CT scan slice. Image size 512x512.

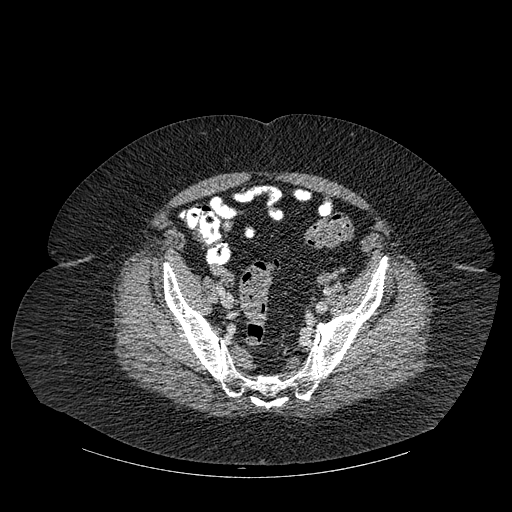
<segmentation>
  <bone>bbox=[220, 246, 229, 261]; bbox=[163, 256, 387, 408]</bone>
</segmentation>